FLAIR MRI.
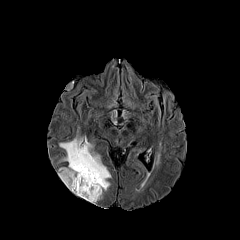
T1-weighted MR image.
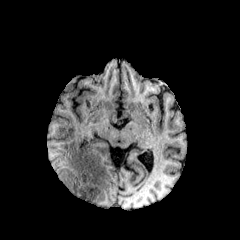
Post-contrast T1-weighted MR.
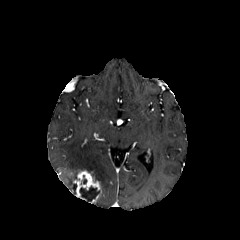
T2-weighted MR.
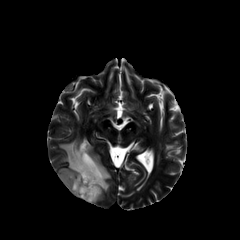
Brain, Image size 240x240
The non-enhancing tumor core is at [x1=79, y1=186, x2=99, y2=201]. 2 edema regions appear at [x1=63, y1=177, x2=72, y2=190], [x1=59, y1=137, x2=111, y2=190]. 2 enhancing tumor regions appear at [x1=72, y1=169, x2=101, y2=203], [x1=59, y1=168, x2=75, y2=182].